CT | Field of view 373 mm wide, 0.80 mm slice spacing

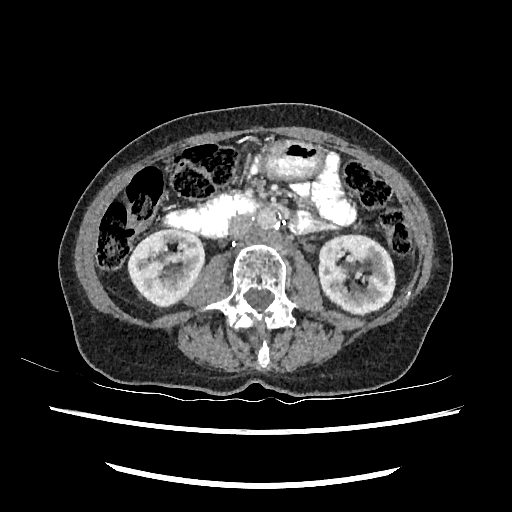 <segmentation>
  <kidney>319,236,394,312; 129,228,204,305</kidney>
</segmentation>